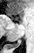 MRI slice. The posterior hippocampus appears at 8, 42, 18, 48.